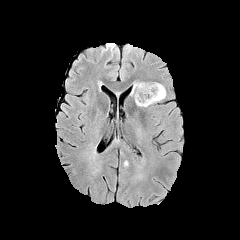
FLAIR MR.
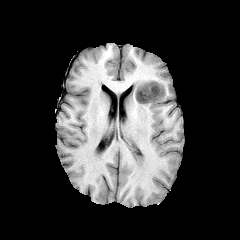
Same slice, T1-weighted MR.
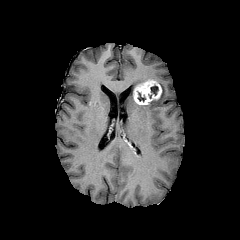
Post-contrast T1-weighted MR image.
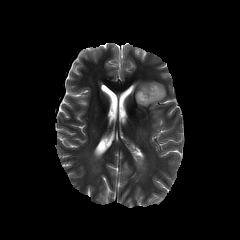
T2-weighted MR.
enhancing tumor: 133:79:161:104 | edema: 135:156:145:175, 149:82:166:104, 129:80:144:96 | non-enhancing tumor core: 136:91:145:101, 148:84:158:98